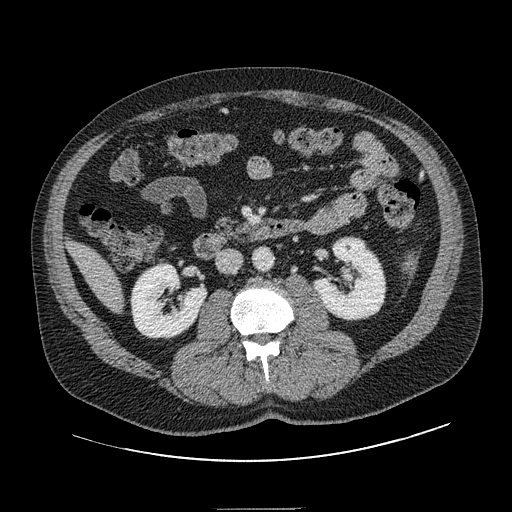

CT scan slice, Abdomen
pancreas: rect(217, 218, 246, 235)